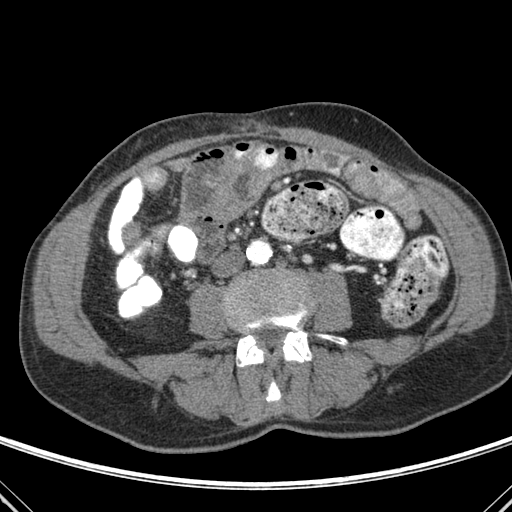

CT slice; 512x512
* bone: l=318, t=334, r=345, b=344; l=225, t=271, r=311, b=366; l=267, t=381, r=280, b=401